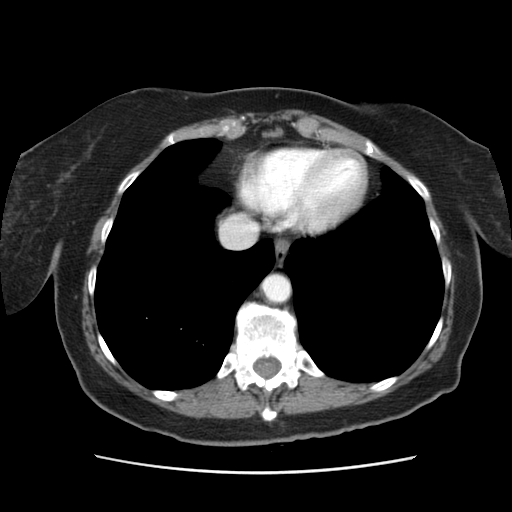 Liver | Computed tomography
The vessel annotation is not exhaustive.
Hepatic vessel: bounding box x1=226 y1=220 x2=256 y2=247.